Head, Slice 121/155
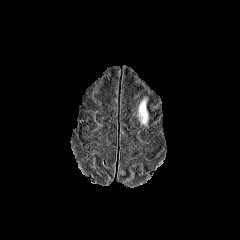
FLAIR MR.
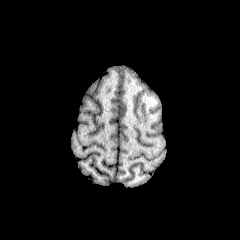
T1-weighted MR image.
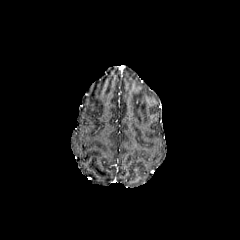
Post-contrast T1-weighted MR.
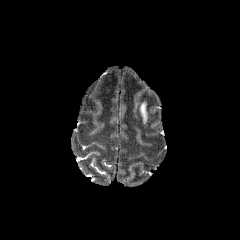
T2-weighted MR.
Segmented structures:
* edema: [138, 97, 147, 124]